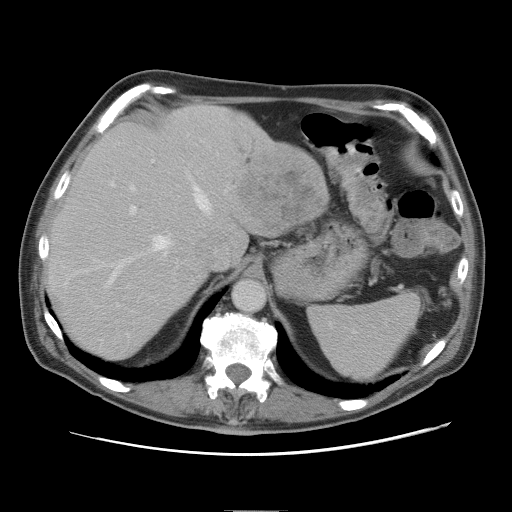

CT image

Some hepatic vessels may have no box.
The liver tumor is at bbox(239, 166, 318, 227). 8 hepatic vessel regions are located at bbox(195, 190, 210, 211); bbox(131, 186, 134, 190); bbox(152, 160, 153, 162); bbox(154, 236, 170, 250); bbox(109, 262, 124, 283); bbox(111, 182, 114, 185); bbox(117, 304, 119, 305); bbox(131, 207, 135, 213).